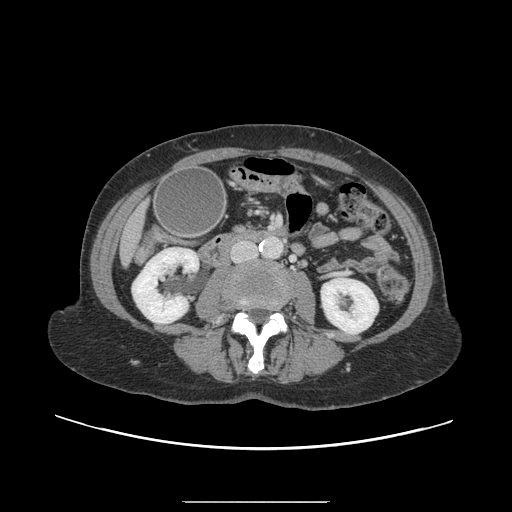

Image size 512x512. CT scan slice. The pancreas appears at [236,226,246,234].